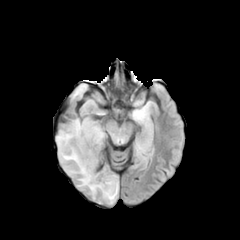
FLAIR MRI.
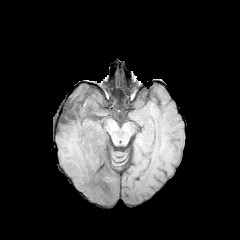
T1-weighted MR.
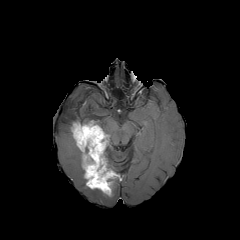
Post-contrast T1-weighted MR.
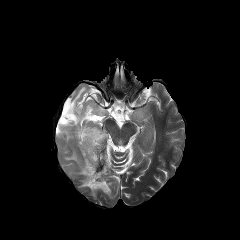
T2-weighted MR.
Head. 240x240.
Annotated regions:
• enhancing tumor: {"x1": 71, "y1": 120, "x2": 118, "y2": 195}
• edema: {"x1": 130, "y1": 107, "x2": 147, "y2": 120}, {"x1": 71, "y1": 84, "x2": 87, "y2": 99}, {"x1": 56, "y1": 97, "x2": 105, "y2": 187}, {"x1": 90, "y1": 182, "x2": 118, "y2": 202}
• non-enhancing tumor core: {"x1": 68, "y1": 108, "x2": 99, "y2": 131}, {"x1": 107, "y1": 177, "x2": 118, "y2": 190}, {"x1": 97, "y1": 141, "x2": 106, "y2": 171}